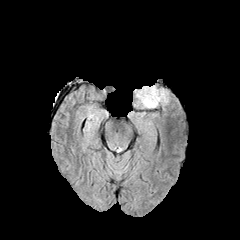
FLAIR magnetic resonance.
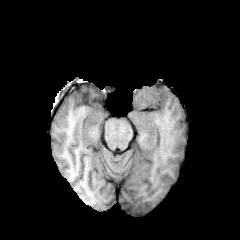
Same slice, T1-weighted MR image.
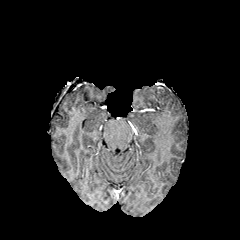
Same slice, post-contrast T1-weighted MRI.
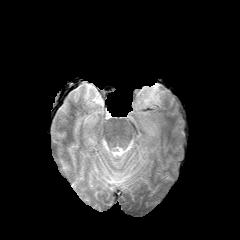
T2-weighted magnetic resonance.
240x240 px
edema:
  - [x1=136, y1=85, x2=164, y2=107]